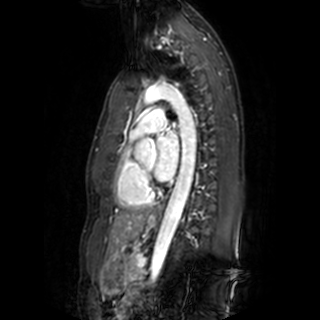 Magnetic resonance. 320x320.

The left atrium is bounded by {"x1": 155, "y1": 131, "x2": 178, "y2": 180}.